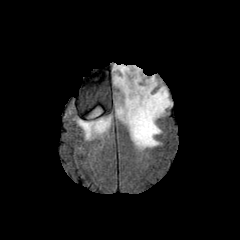
FLAIR magnetic resonance.
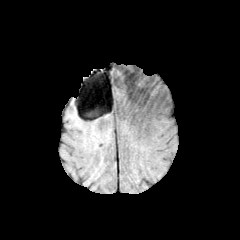
T1-weighted MRI.
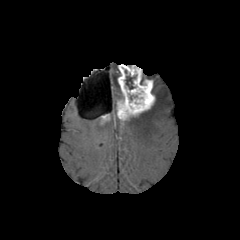
Post-contrast T1-weighted MRI.
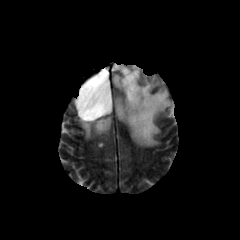
Same slice, T2-weighted MRI.
Brain
<segmentation>
  <edema>(87,107,101,119), (120,86,172,148), (149,76,158,87), (80,118,109,138), (112,65,119,88)</edema>
  <enhancing_tumor>(117,66,155,118)</enhancing_tumor>
  <non-enhancing_tumor_core>(126,76,134,89)</non-enhancing_tumor_core>
</segmentation>